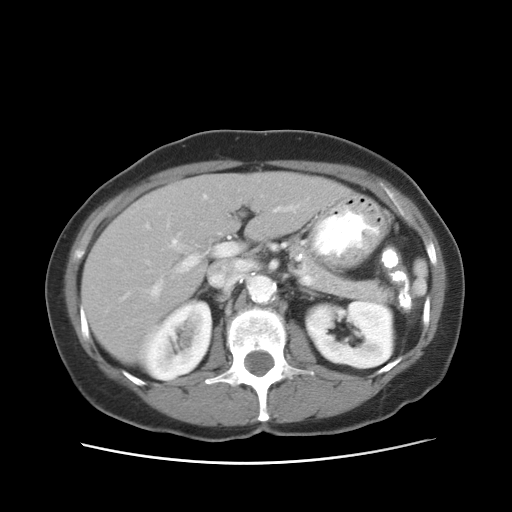 CT slice.

Segmented structures:
* spleen: x1=414 y1=261 x2=426 y2=293